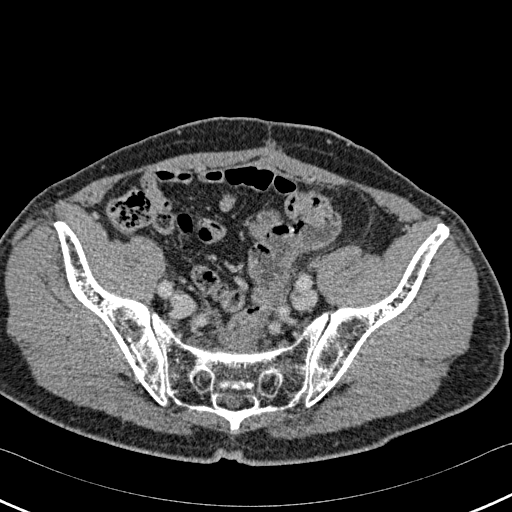
CT scan slice
{
  "bone": [
    "[x1=54, y1=221, x2=448, y2=429]"
  ]
}